Field of view 386x386 mm | CT
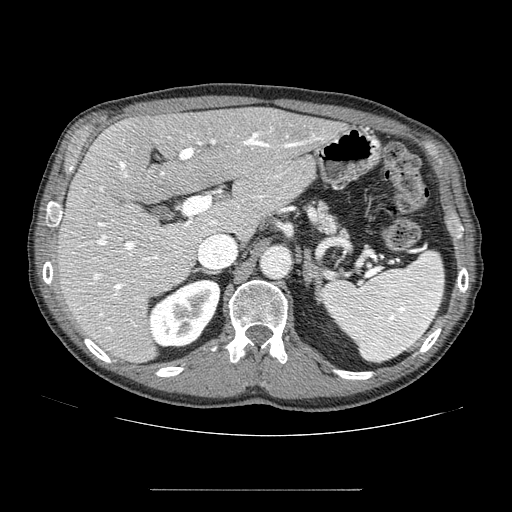
Findings:
* pancreas: rect(315, 202, 347, 237)